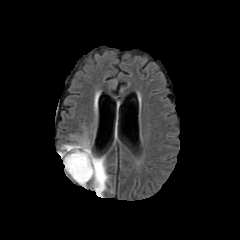
FLAIR MRI.
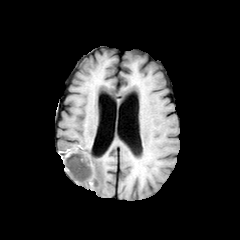
T1-weighted magnetic resonance of the same slice.
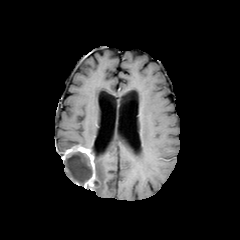
Post-contrast T1-weighted MR image.
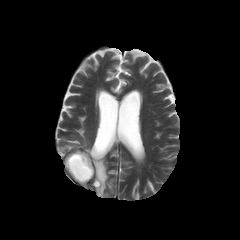
T2-weighted MR image of the same slice.
Non-enhancing tumor core = l=64, t=150, r=92, b=185.
Enhancing tumor = l=62, t=147, r=95, b=186.
Edema = l=87, t=156, r=109, b=195; l=65, t=166, r=82, b=185; l=59, t=138, r=89, b=155.